CT slice. 512x512.

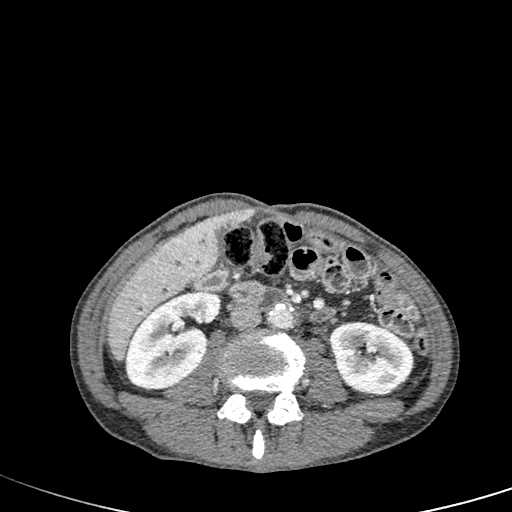
Focal liver lesion at (x1=220, y1=209, x2=252, y2=228).
Kidney at (x1=126, y1=292, x2=219, y2=388), (x1=330, y1=323, x2=412, y2=394).
Liver at (x1=107, y1=215, x2=223, y2=361).